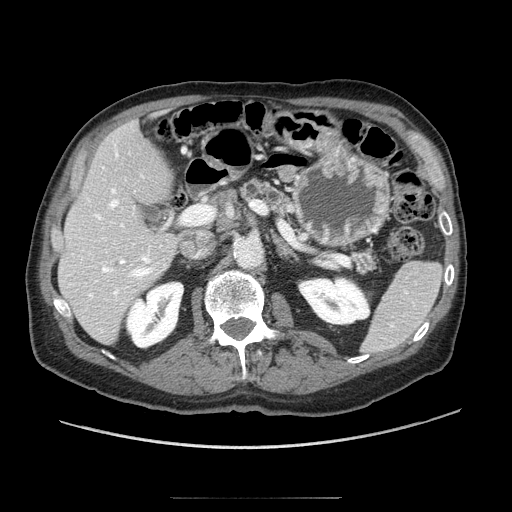

CT image, Abdomen, 512x512 px
Pancreas: bounding box 242:180:287:212, 355:250:375:273.